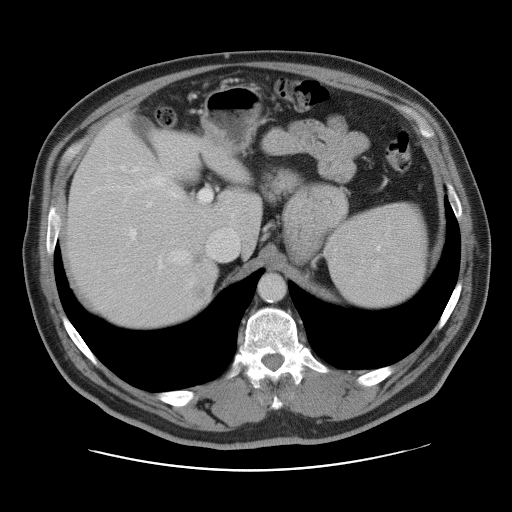
Liver | CT image
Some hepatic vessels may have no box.
<segmentation>
  <hepatic_vessel>132:167:138:171, 146:201:152:206, 122:167:125:170, 206:154:222:171, 158:259:162:267, 198:188:211:202, 124:172:179:197, 128:228:135:238, 206:228:238:259, 172:252:186:261, 183:276:195:288</hepatic_vessel>
  <liver_tumor>191:281:211:299, 191:245:209:265</liver_tumor>
</segmentation>